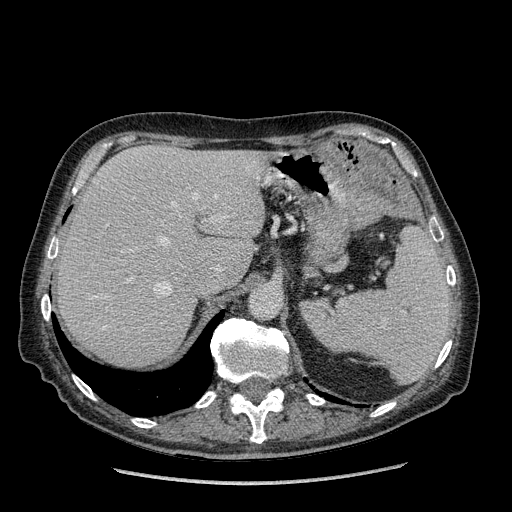 CT, Liver
The liver is at region(58, 145, 268, 367).